FLAIR magnetic resonance.
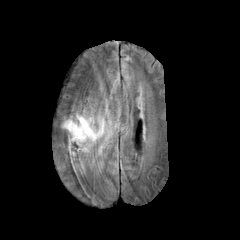
T1-weighted MRI.
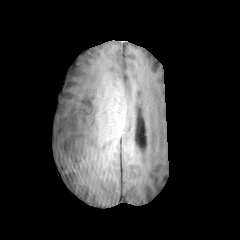
Post-contrast T1-weighted MR.
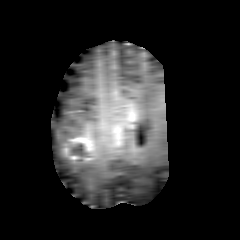
T2-weighted MRI.
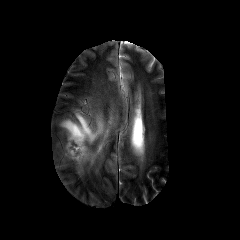
240x240 px.
{"enhancing_tumor": ["left=71, top=138, right=93, bottom=151"], "non-enhancing_tumor_core": ["left=64, top=141, right=96, bottom=162"], "edema": ["left=61, top=110, right=104, bottom=142"]}